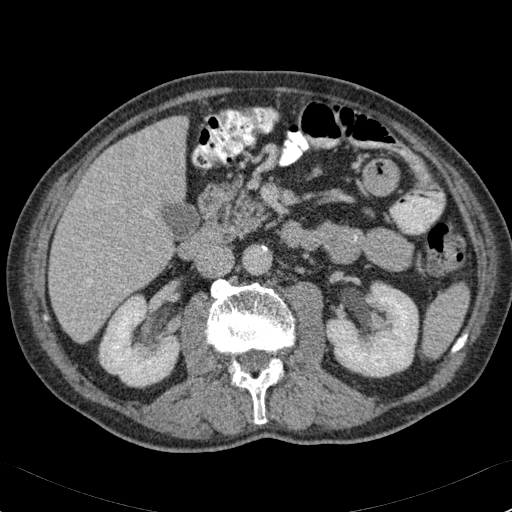 CT scan slice.
kidney: left=100, top=296, right=178, bottom=385; left=327, top=283, right=417, bottom=376 | liver lesion: left=118, top=141, right=135, bottom=158 | liver: left=49, top=117, right=186, bottom=341